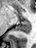
MRI slice. 36x48. Posterior hippocampus: bounding box <bbox>13, 20, 30, 34</bbox>.